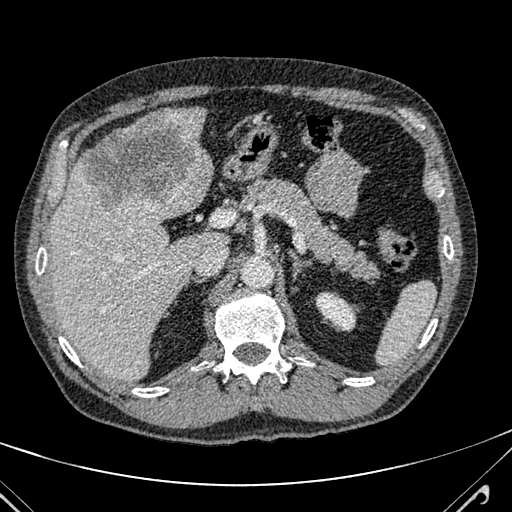 Liver | Computed tomography

3 liver regions are bounded by l=118, t=118, r=145, b=131; l=164, t=108, r=204, b=147; l=49, t=159, r=228, b=380. The liver lesion appears at l=78, t=110, r=211, b=205.